Brain
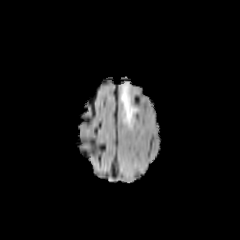
FLAIR MR.
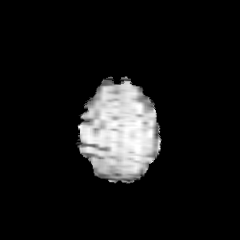
Same slice, T1-weighted MRI.
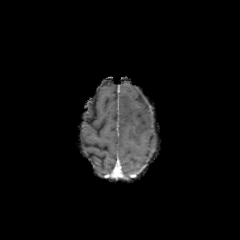
Same slice, post-contrast T1-weighted MR image.
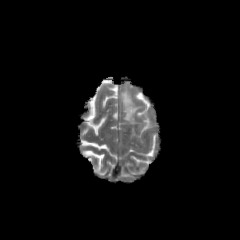
T2-weighted MR.
The edema is bounded by left=121, top=84, right=138, bottom=124.